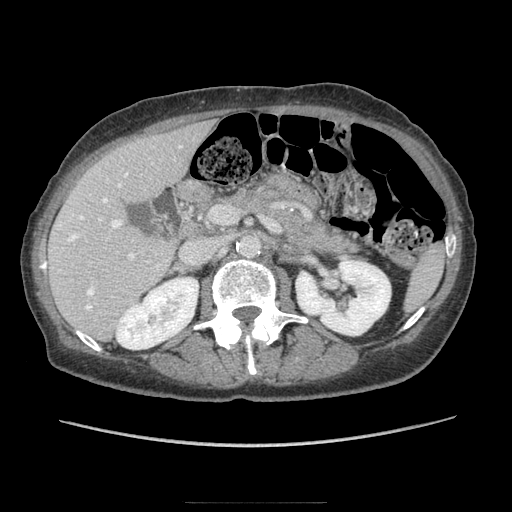 Computed tomography.

Segmented structures:
- pancreas: x1=231, y1=189, x2=356, y2=253